Computed tomography | Abdomen | Slice 105 of 144

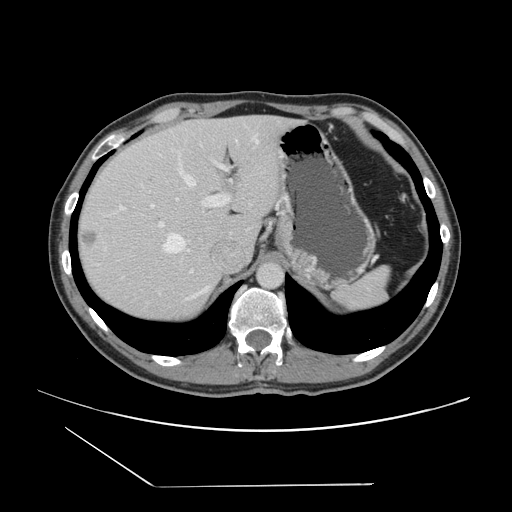 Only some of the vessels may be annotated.
The liver tumor is at 82,232,96,244. 10 hepatic vessel regions are located at 190,271,192,272; 208,206,211,206; 204,205,207,205; 215,162,218,164; 228,179,231,182; 251,134,258,142; 168,240,177,245; 173,150,195,186; 220,195,228,201; 226,167,227,169.